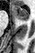
Medial temporal lobe; MRI; Image size 35x53
The anterior hippocampus is located at box=[13, 6, 28, 20].